CT slice | Abdomen | Field of view 373 mm wide, 0.80 mm slice spacing 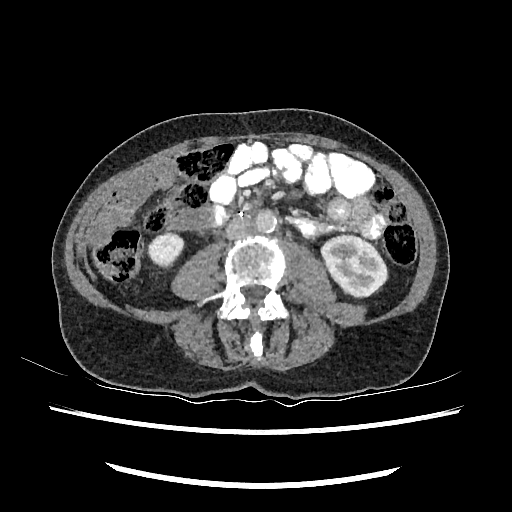

Kidney: bbox=[322, 237, 386, 295]; bbox=[150, 235, 182, 263].